Field of view 360x360 mm | Computed tomography | 512x512 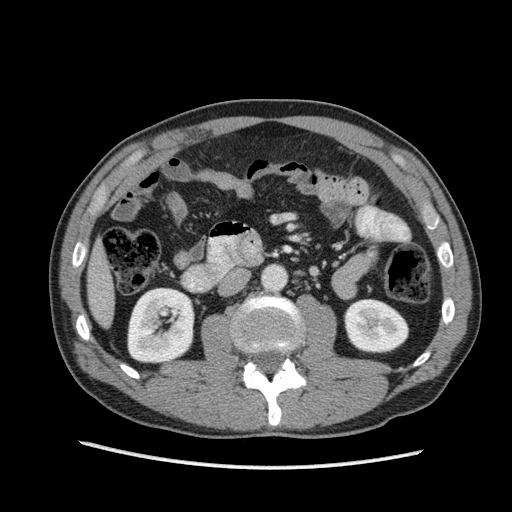

Annotated regions:
• kidney: [346,300,407,351], [128,289,192,361]
• liver: [87,238,114,327]